Slice index 62. Image size 240x240.
FLAIR MR.
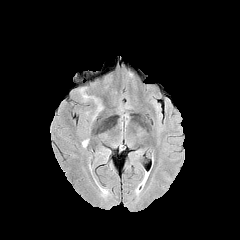
T1-weighted MR.
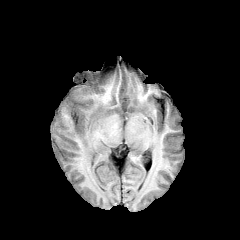
Post-contrast T1-weighted MR image.
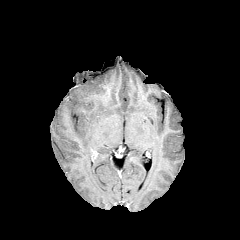
T2-weighted MR.
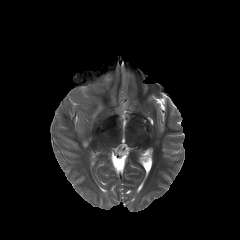
The edema is bounded by region(81, 87, 102, 120).